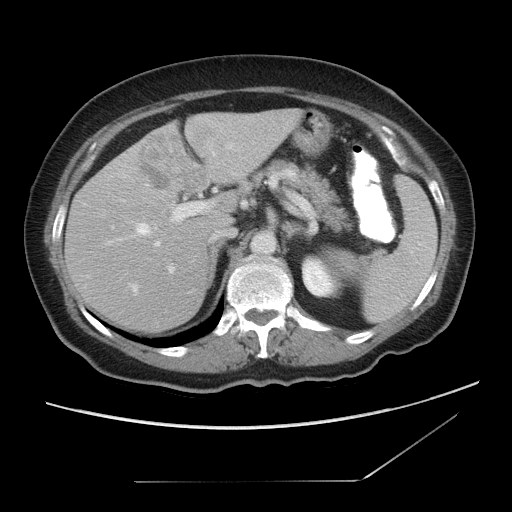

CT. 512x512 px. Liver.
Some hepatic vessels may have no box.
5 hepatic vessel regions are bounded by 172:202:209:221, 156:242:159:246, 211:235:215:240, 136:224:156:235, 132:285:137:291. The liver tumor is at 142:162:171:189.